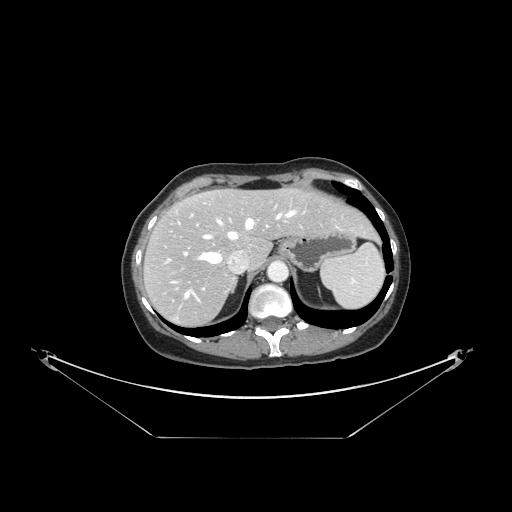

512x512 px | CT image
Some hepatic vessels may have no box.
Hepatic vessel = x1=205 y1=235 x2=209 y2=237, x1=278 y1=214 x2=281 y2=216, x1=246 y1=219 x2=252 y2=228, x1=288 y1=212 x2=294 y2=215, x1=228 y1=232 x2=236 y2=238.